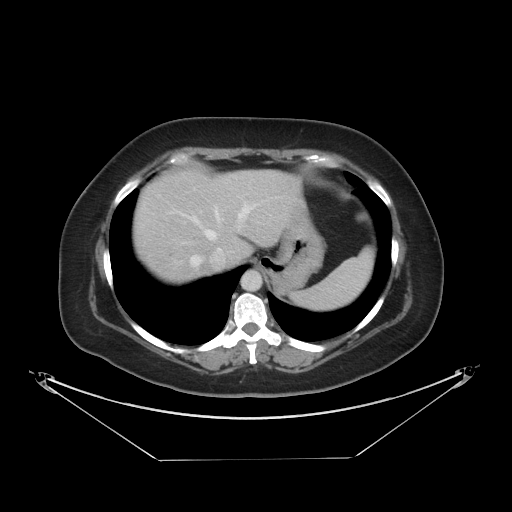
CT image

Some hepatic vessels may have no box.
Hepatic vessel at (x1=213, y1=205, x2=222, y2=222), (x1=178, y1=212, x2=217, y2=239), (x1=191, y1=256, x2=200, y2=265), (x1=238, y1=202, x2=259, y2=221).